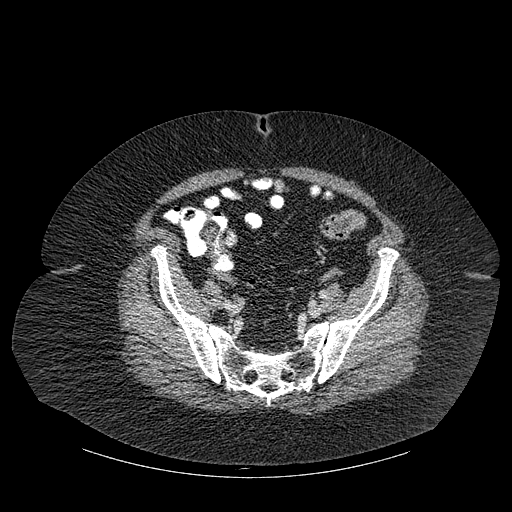

CT image
Segmented structures:
* bone: (x1=151, y1=245, x2=398, y2=404), (x1=222, y1=188, x2=234, y2=197)